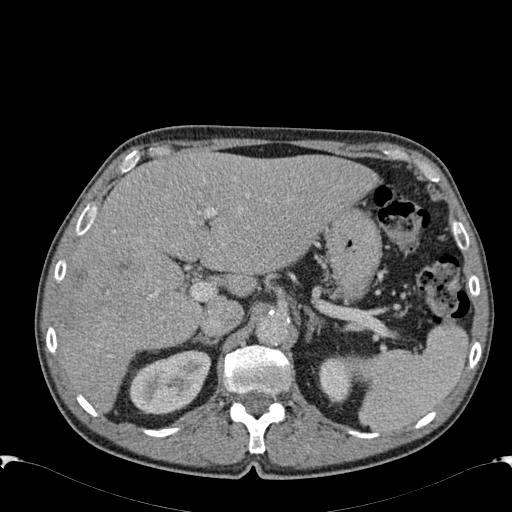

CT. Image size 512x512.
Hepatic lesion: bounding box <box>118,257,135,277</box>, <box>69,271,87,289</box>, <box>59,301,84,328</box>.
Kidney: bounding box <box>130,351,209,413</box>, <box>320,354,348,400</box>.
Liver: bounding box <box>55,151,378,410</box>.